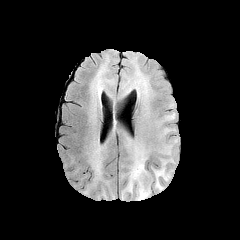
FLAIR MRI.
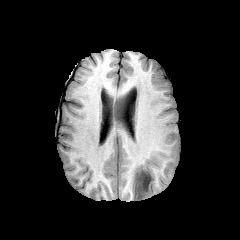
Same slice, T1-weighted MRI.
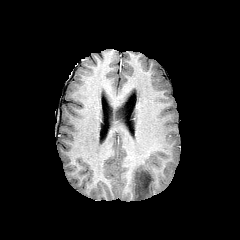
Post-contrast T1-weighted MR image of the same slice.
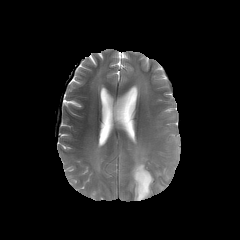
Same slice, T2-weighted MR image.
240x240, Brain
The non-enhancing tumor core is bounded by [134,168,151,195]. 3 edema regions are bounded by [127,148,151,199], [152,167,170,189], [88,146,102,174].